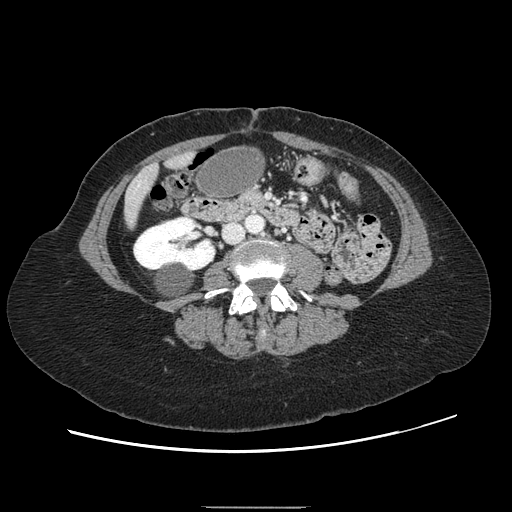

Image size 512x512; CT scan slice
The pancreas is at (241, 190, 260, 203).